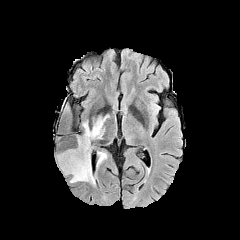
FLAIR MRI.
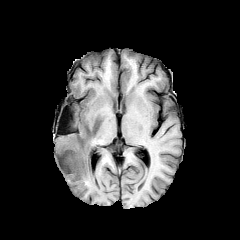
Same slice, T1-weighted MR.
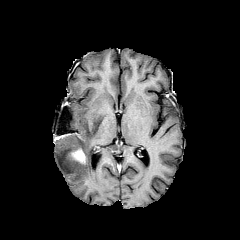
Post-contrast T1-weighted MR image.
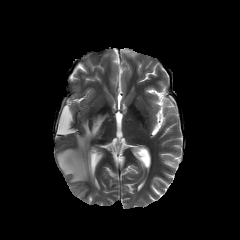
T2-weighted MRI.
Brain
{"non-enhancing_tumor_core": ["65,136,83,160"], "edema": ["57,115,108,185", "97,149,106,165"], "enhancing_tumor": ["70,148,85,163"]}